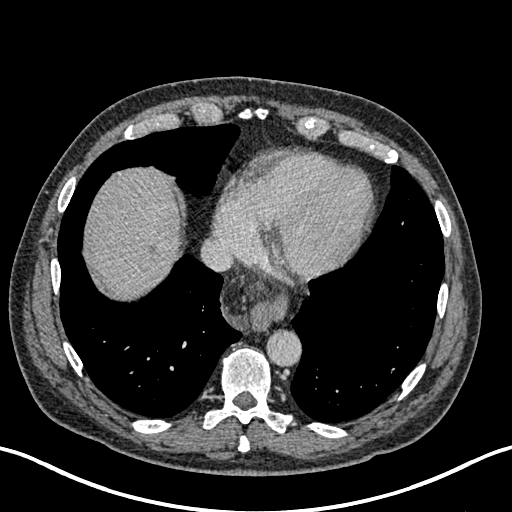
Abdomen. CT slice. Image size 512x512. The focal liver lesion is bounded by region(148, 243, 156, 254). The liver lies within region(85, 167, 179, 298).